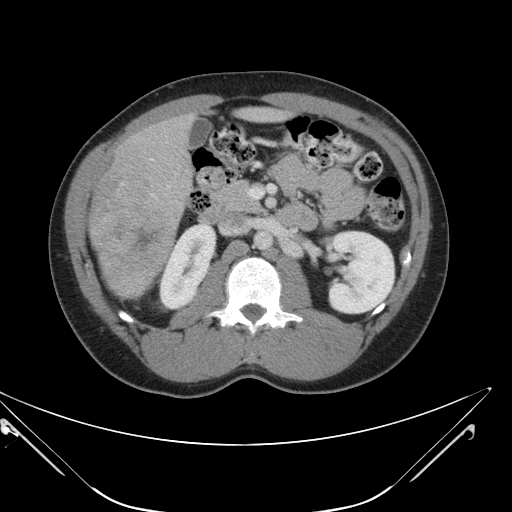 Liver. CT scan slice. 512x512 px. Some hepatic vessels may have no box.
The hepatic vessel is bounded by bbox(167, 185, 170, 187). The liver tumor lies within bbox(98, 208, 175, 297).